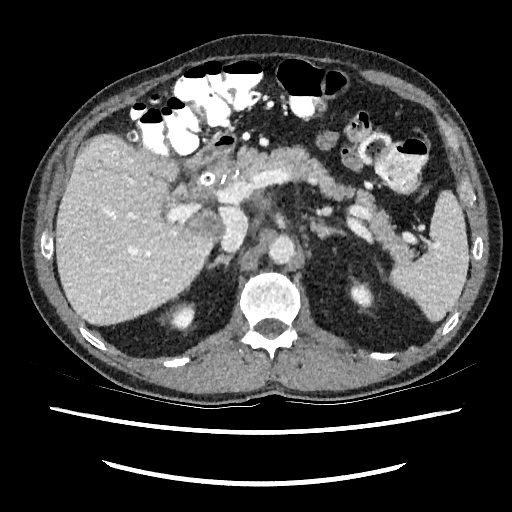
CT image

2 kidney regions appear at box(174, 310, 193, 326); box(352, 287, 369, 303). The liver appears at box(56, 135, 217, 324). 2 hepatic lesion regions are bounded by box(191, 210, 221, 239); box(214, 167, 223, 177).